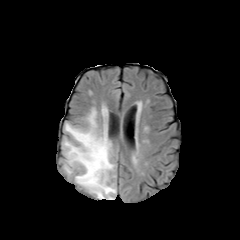
FLAIR MR.
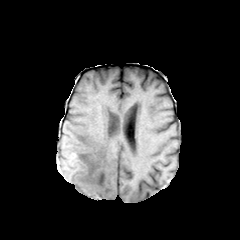
T1-weighted MRI.
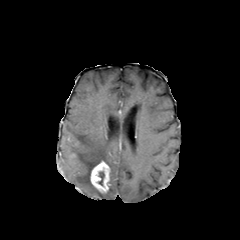
Same slice, post-contrast T1-weighted MR.
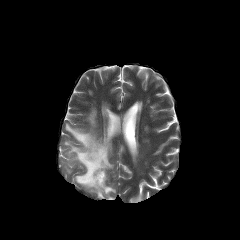
T2-weighted MRI.
240x240 px.
Enhancing tumor at 90, 160, 109, 193.
Edema at 61, 108, 116, 199.